Slice index 155 | Image width 360 mm | Image size 512x512 | Thorax | CT image

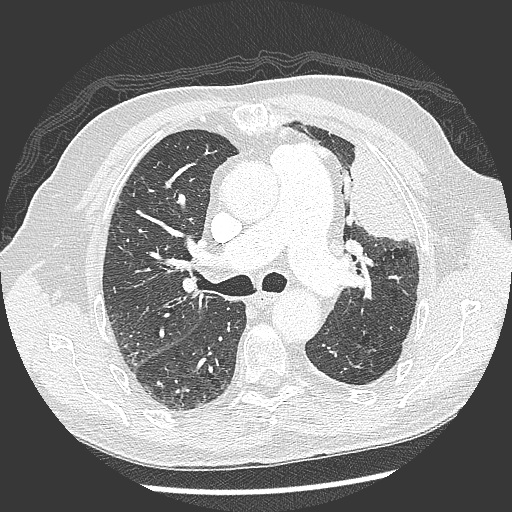

The lung tumor appears at bbox=[350, 147, 414, 242].